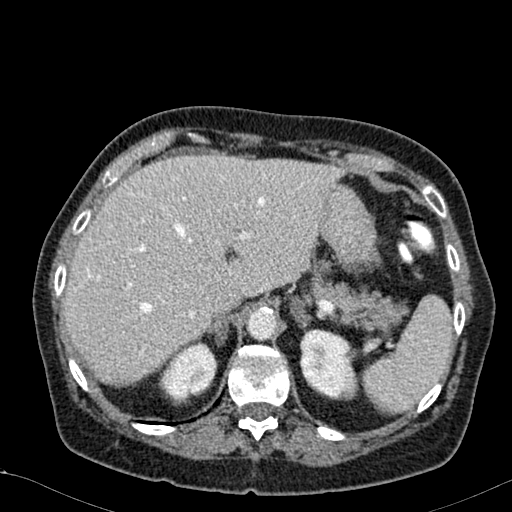
Abdomen; CT slice
Kidney at (left=301, top=330, right=356, bottom=397), (left=161, top=343, right=215, bottom=399).
Liver at (left=65, top=155, right=340, bottom=383).